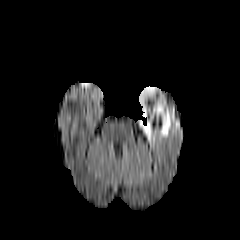
FLAIR MRI.
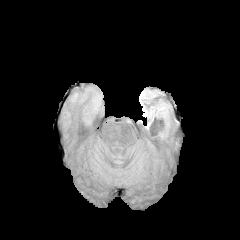
T1-weighted MRI of the same slice.
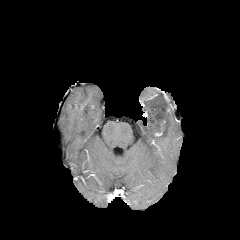
Post-contrast T1-weighted MRI.
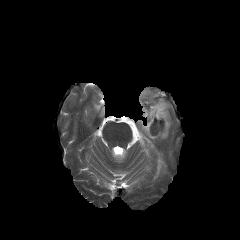
Same slice, T2-weighted MR image.
240x240 px
edema: bbox=[144, 88, 154, 96]; bbox=[139, 99, 173, 147]